FLAIR MR image.
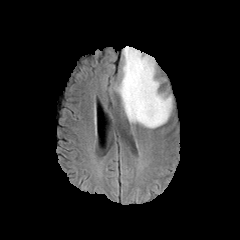
T1-weighted MR.
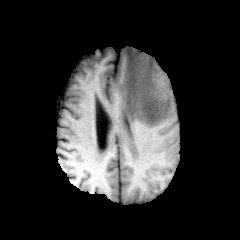
Post-contrast T1-weighted magnetic resonance.
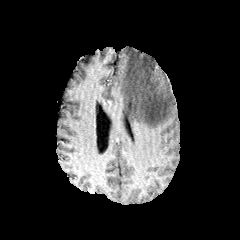
T2-weighted magnetic resonance.
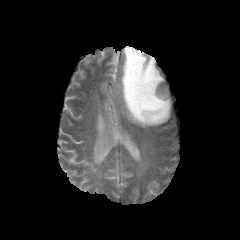
Brain
Annotated regions:
- edema: [x1=113, y1=46, x2=172, y2=128]